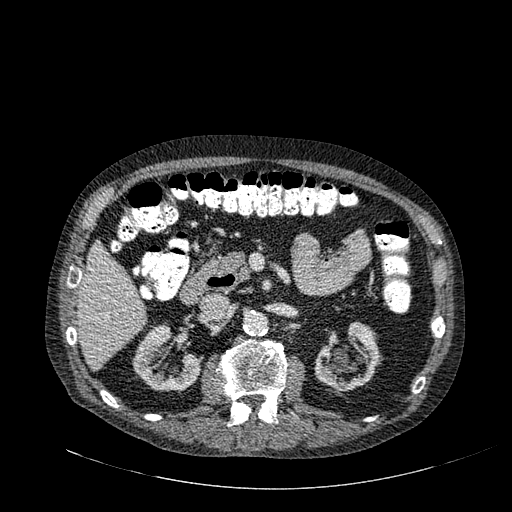
CT slice.

Liver = x1=80 y1=240 x2=145 y2=370.
Kidney = x1=132 y1=325 x2=201 y2=392, x1=314 y1=322 x2=381 y2=393.